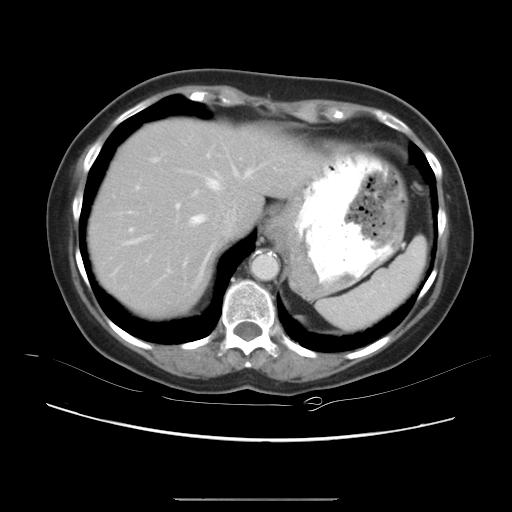 CT
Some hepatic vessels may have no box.
14 hepatic vessel regions are located at (left=205, top=172, right=221, bottom=190), (left=193, top=191, right=197, bottom=194), (left=136, top=186, right=138, bottom=188), (left=184, top=263, right=185, bottom=264), (left=129, top=229, right=132, bottom=231), (left=207, top=153, right=208, bottom=156), (left=123, top=237, right=145, bottom=244), (left=189, top=215, right=206, bottom=224), (left=233, top=168, right=238, bottom=176), (left=152, top=159, right=158, bottom=161), (left=146, top=257, right=149, bottom=261), (left=243, top=170, right=252, bottom=178), (left=175, top=204, right=179, bottom=207), (left=113, top=270, right=116, bottom=273).